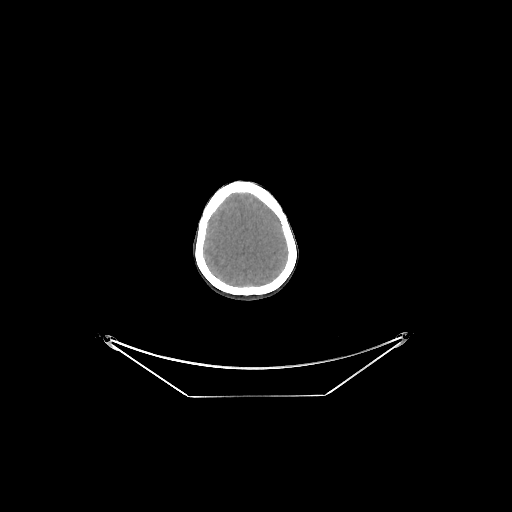 Image size 512x512; Brain; Computed tomography

<segmentation>
  <brain>l=203, t=193, r=287, b=286</brain>
</segmentation>